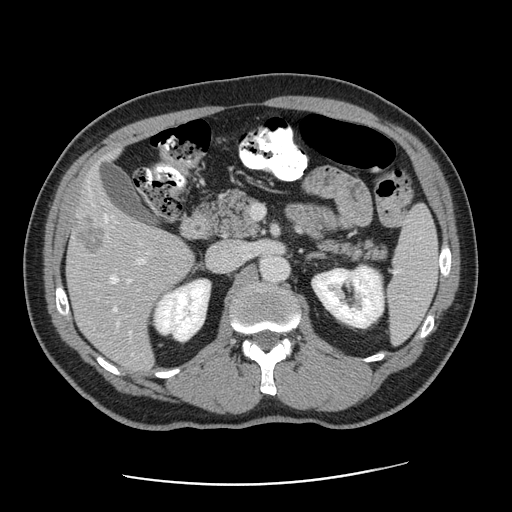
Computed tomography
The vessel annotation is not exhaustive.
Liver tumor: {"x1": 72, "y1": 212, "x2": 108, "y2": 257}.
Hepatic vessel: {"x1": 105, "y1": 215, "x2": 108, "y2": 221}, {"x1": 114, "y1": 308, "x2": 116, "y2": 310}, {"x1": 117, "y1": 324, "x2": 118, "y2": 326}, {"x1": 111, "y1": 276, "x2": 117, "y2": 282}, {"x1": 137, "y1": 259, "x2": 144, "y2": 263}, {"x1": 128, "y1": 278, "x2": 132, "y2": 281}.